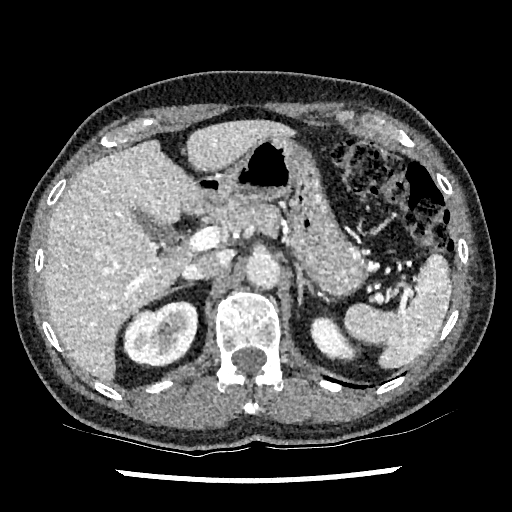 CT image.
<segmentation>
  <liver>{"x1": 187, "y1": 121, "x2": 294, "y2": 171}, {"x1": 45, "y1": 140, "x2": 202, "y2": 380}</liver>
  <kidney>{"x1": 312, "y1": 320, "x2": 350, "y2": 356}, {"x1": 125, "y1": 303, "x2": 196, "y2": 364}</kidney>
</segmentation>